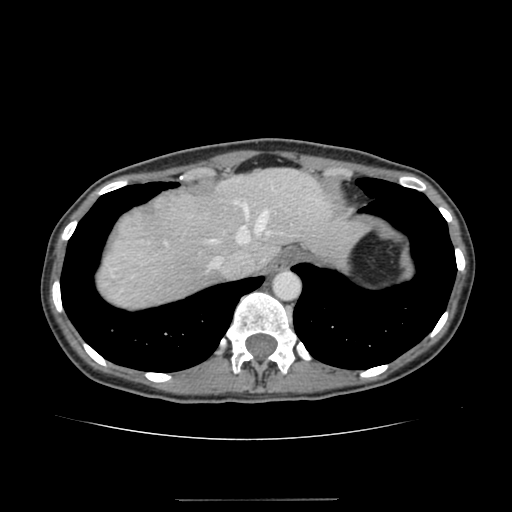

Computed tomography
liver: left=99, top=168, right=365, bottom=310